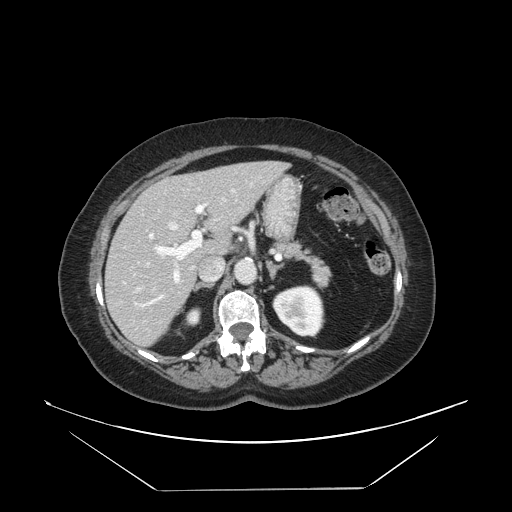

CT image; Abdomen
- pancreas: [x1=274, y1=238, x2=331, y2=289]